Abdomen. CT. 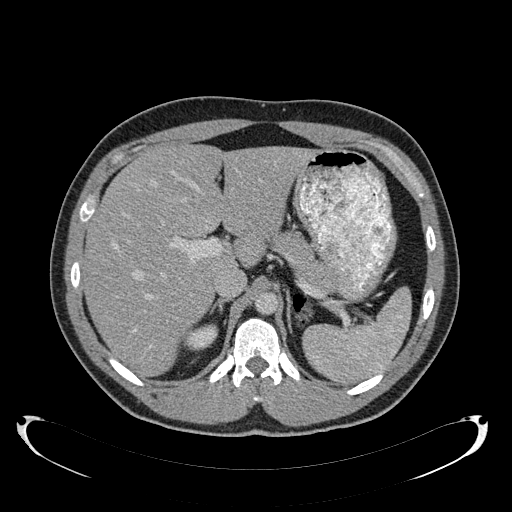
The kidney lies within 187, 325, 216, 348. The liver is located at 84, 145, 317, 375.